FLAIR MR.
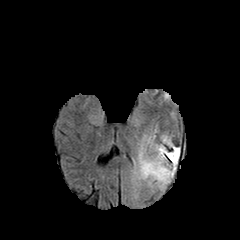
T1-weighted MR.
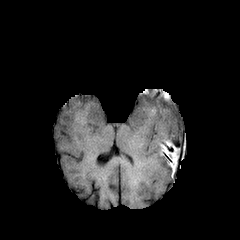
Post-contrast T1-weighted MR image.
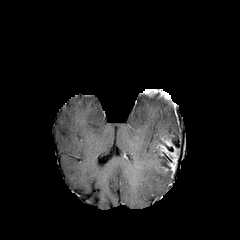
T2-weighted MR.
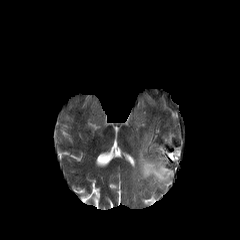
Head
Enhancing tumor = bbox(160, 146, 179, 173).
Edema = bbox(133, 132, 180, 190).